CT | Liver
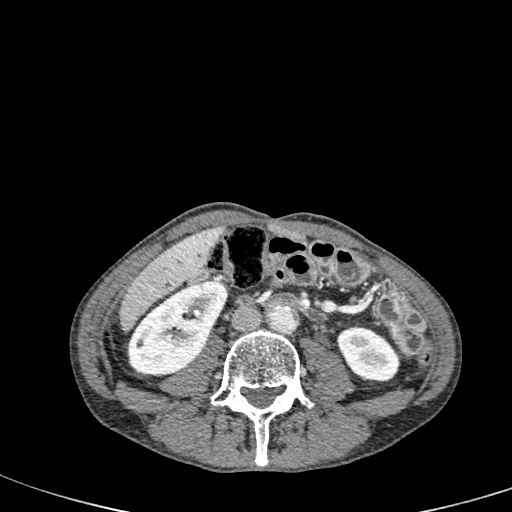
Segmented structures:
• liver: rect(121, 226, 223, 331)
• kidney: rect(129, 282, 225, 374); rect(338, 328, 398, 380)